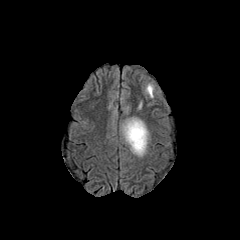
FLAIR MR.
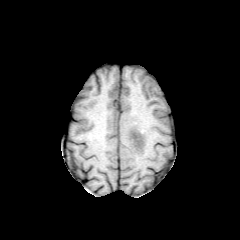
T1-weighted MR image.
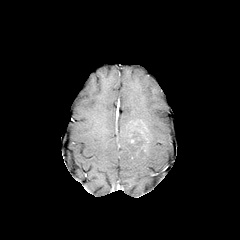
Post-contrast T1-weighted magnetic resonance.
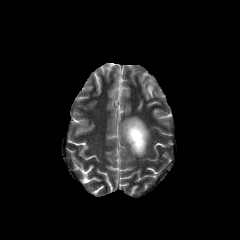
Same slice, T2-weighted magnetic resonance.
Edema — l=120, t=117, r=150, b=156.
Non-enhancing tumor core — l=130, t=130, r=143, b=147.